Computed tomography
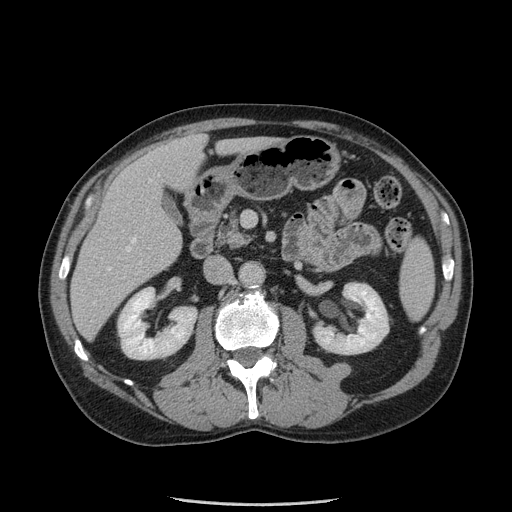

Findings:
* pancreas: <bbox>215, 210, 250, 249</bbox>